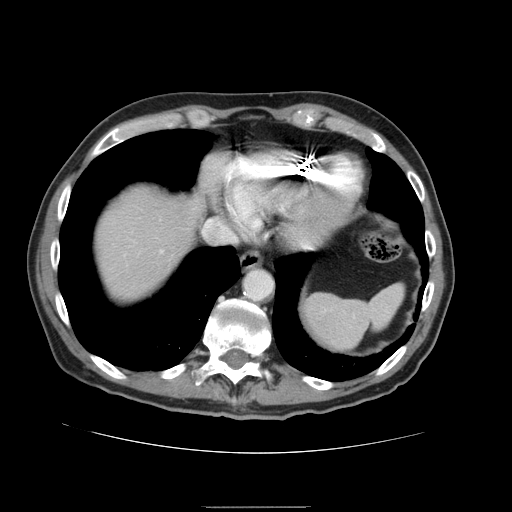 CT, 512x512

<segmentation>
  <spleen>(x1=305, y1=286, x2=403, y2=352)</spleen>
</segmentation>